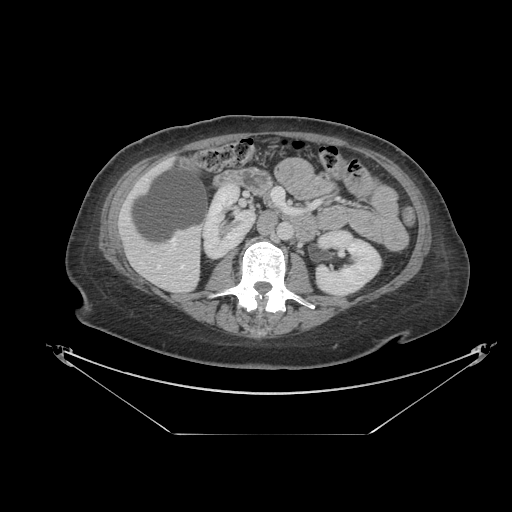 CT scan slice, 512x512

pancreas:
  - 264 192 274 206